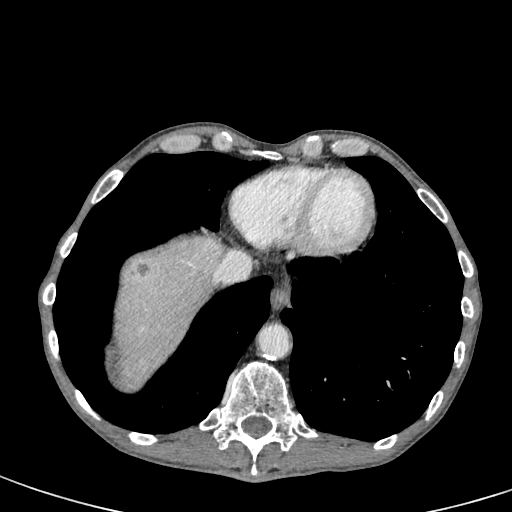 CT slice; Liver

The liver lesion is at x1=136, y1=262, x2=149, y2=275. The liver lies within x1=114, y1=235, x2=224, y2=386.